Brain | Slice 70 of 155 | Image size 240x240
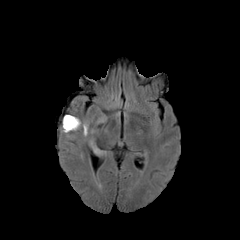
FLAIR MRI.
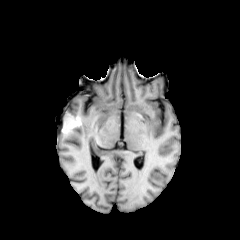
T1-weighted MRI of the same slice.
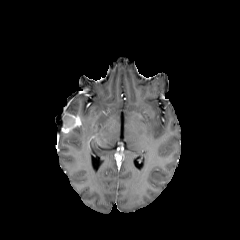
Post-contrast T1-weighted MR.
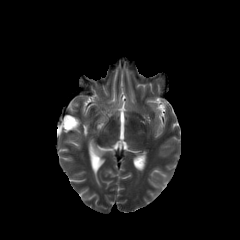
T2-weighted MRI.
Annotated regions:
• enhancing tumor: 61:114:81:132
• edema: 61:116:100:153